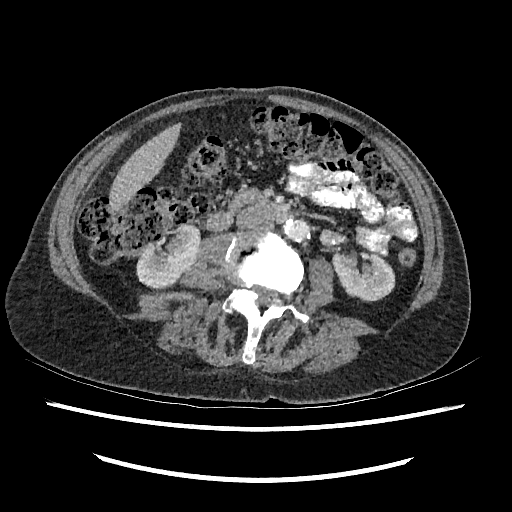

Computed tomography; Image size 512x512
The liver is at left=110, top=124, right=178, bottom=209. 2 kidney regions are located at left=333, top=254, right=394, bottom=300; left=137, top=225, right=198, bottom=287.